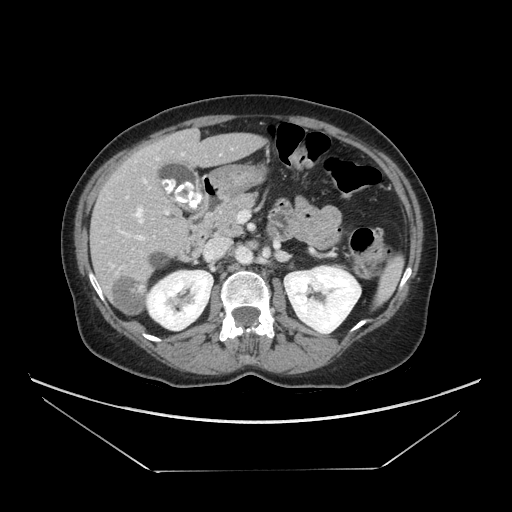

Abdomen, 512x512 px, Computed tomography
pancreas:
  - (197,193,257,239)